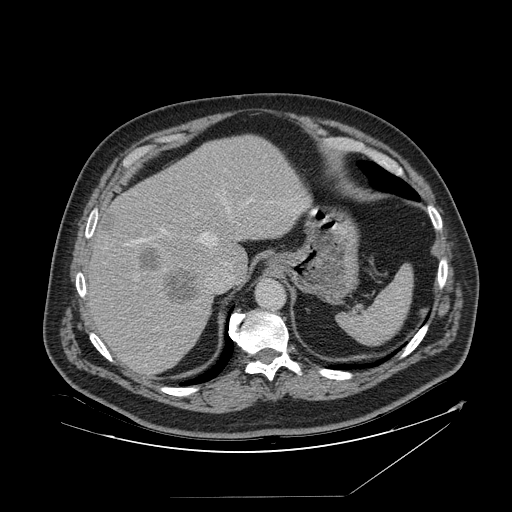
CT scan slice. Abdomen. 512x512.
spleen: region(338, 266, 412, 344)